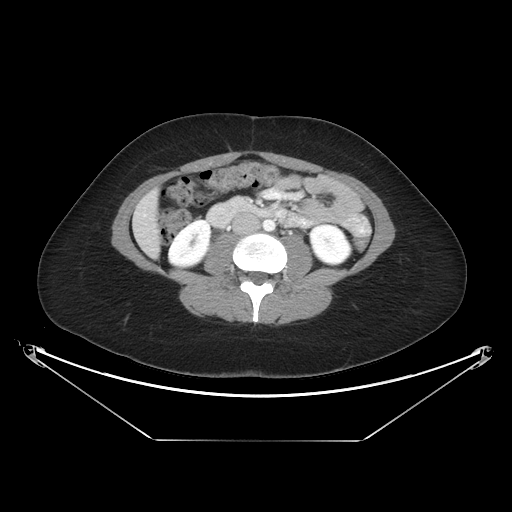

Abdomen, CT slice

Pancreas: 228,197,250,212.